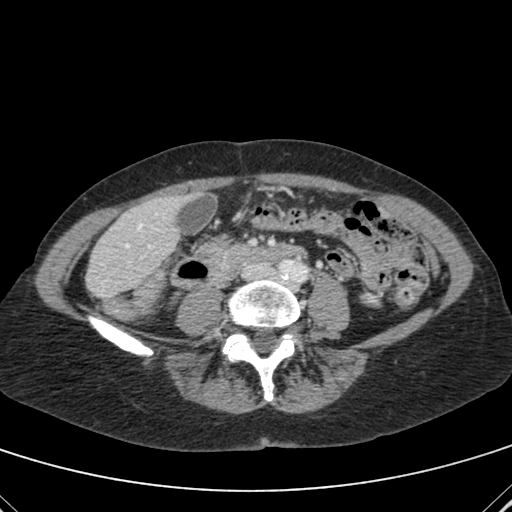 CT, 512x512 px

{"liver": ["(86, 195, 192, 297)"]}